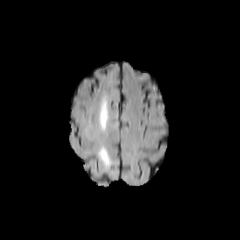
FLAIR MR.
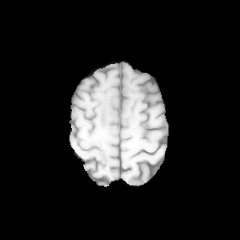
T1-weighted magnetic resonance.
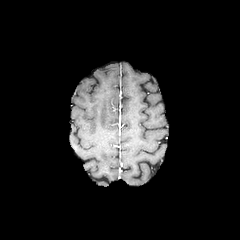
Post-contrast T1-weighted MRI of the same slice.
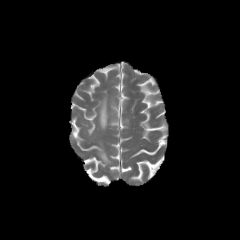
T2-weighted magnetic resonance.
Image size 240x240 | Brain
2 edema regions are located at (x1=97, y1=147, x2=111, y2=168), (x1=99, y1=97, x2=109, y2=129).